38x49 px, MR
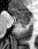 Posterior hippocampus: (x1=17, y1=21, x2=29, y2=28).
Anterior hippocampus: (x1=8, y1=8, x2=30, y2=21).